CT.

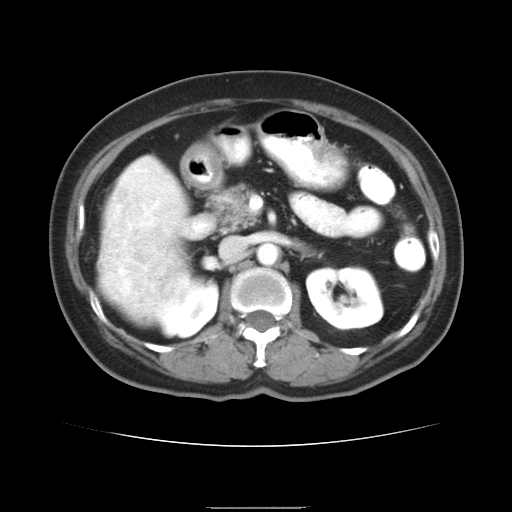 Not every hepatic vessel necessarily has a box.
The liver tumor is located at (100,159,186,317).